FLAIR magnetic resonance.
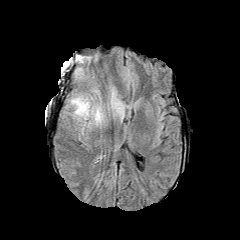
T1-weighted magnetic resonance.
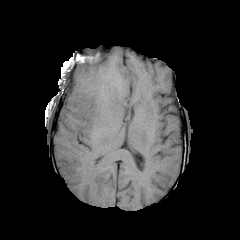
Post-contrast T1-weighted MR image.
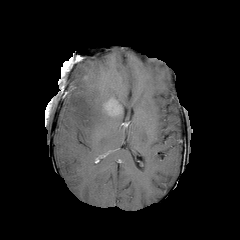
T2-weighted MR image.
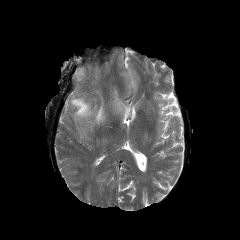
enhancing_tumor:
  - (104,99,122,115)
edema:
  - (69,95,104,127)
  - (74,68,83,77)